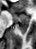

MRI slice, Medial temporal lobe

posterior_hippocampus:
  - bbox=[17, 23, 28, 34]
anterior_hippocampus:
  - bbox=[13, 13, 29, 22]